CT image. Abdomen. Image size 512x512.

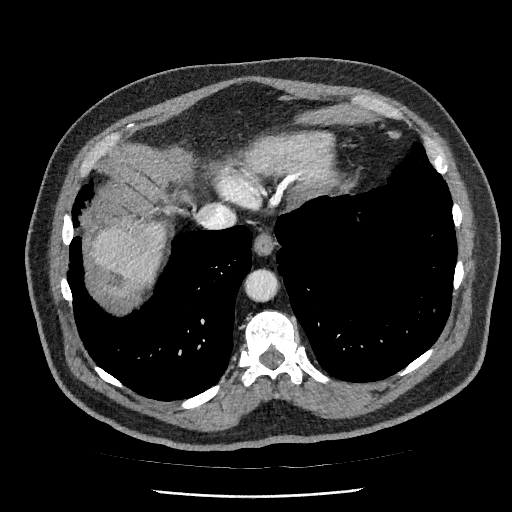

The liver appears at x1=93 y1=221 x2=165 y2=288.